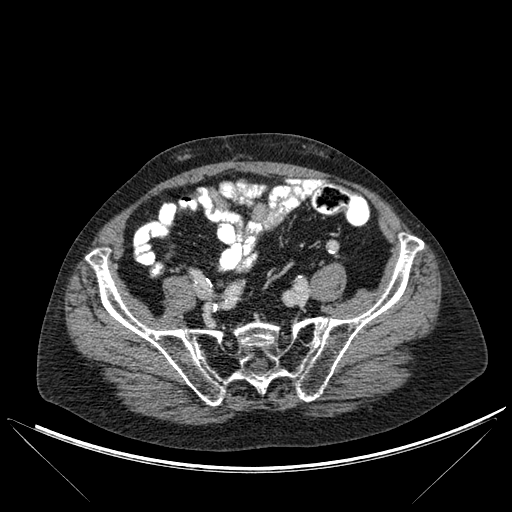

Computed tomography

Bone: (85,233,423,405).